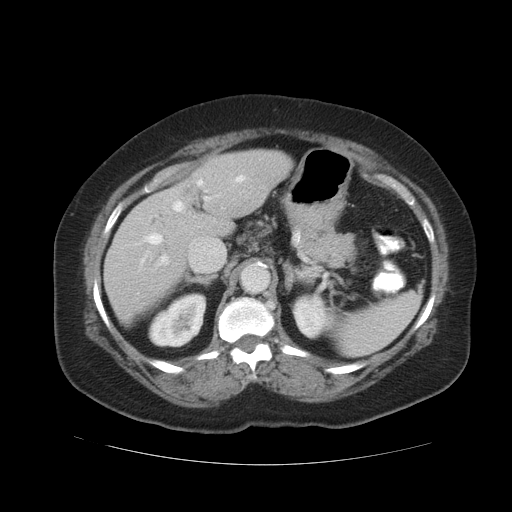

CT slice. Liver.

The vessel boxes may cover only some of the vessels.
Findings:
* hepatic vessel: 236 176 243 181, 204 196 210 200, 174 202 182 210, 161 257 166 263, 145 234 161 243, 197 179 203 185